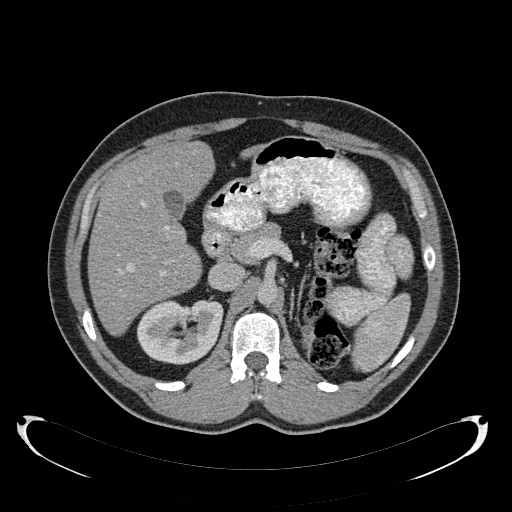
CT
Kidney = box(137, 301, 222, 363).
Liver = box(88, 142, 213, 334); box(243, 145, 264, 155).